Slice index 97
FLAIR magnetic resonance.
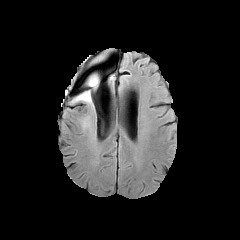
T1-weighted magnetic resonance.
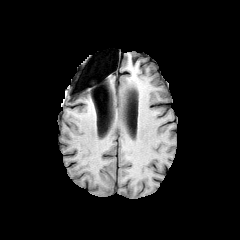
Post-contrast T1-weighted MRI.
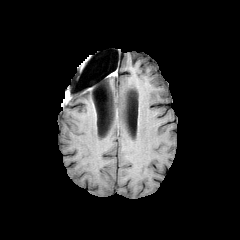
T2-weighted MR image.
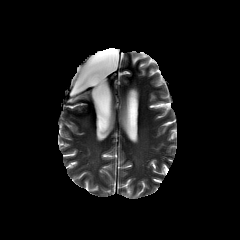
Edema = l=73, t=75, r=99, b=105.